512x512 | CT slice | Slice index 15
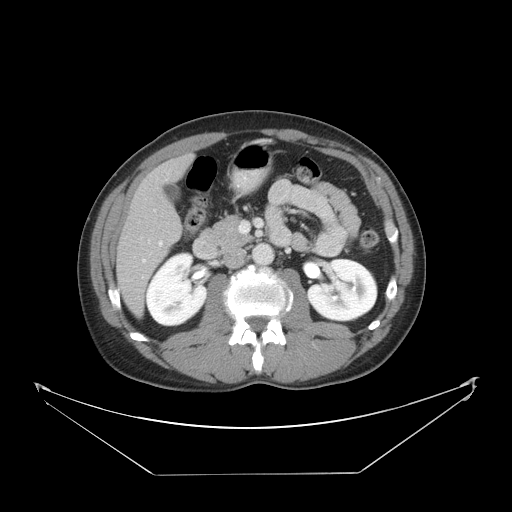

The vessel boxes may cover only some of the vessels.
7 hepatic vessel regions are bounded by (x1=148, y1=240, x2=150, y2=242), (x1=138, y1=289, x2=141, y2=291), (x1=142, y1=259, x2=145, y2=262), (x1=158, y1=241, x2=162, y2=245), (x1=165, y1=178, x2=167, y2=180), (x1=142, y1=275, x2=147, y2=278), (x1=154, y1=209, x2=155, y2=211).